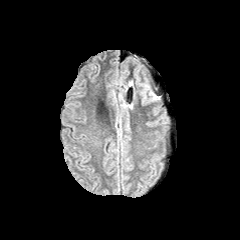
FLAIR MR image.
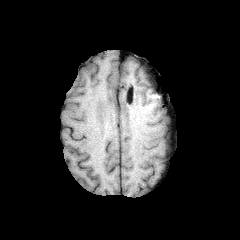
Same slice, T1-weighted MR image.
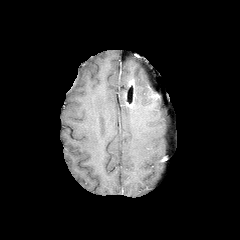
Post-contrast T1-weighted MR image.
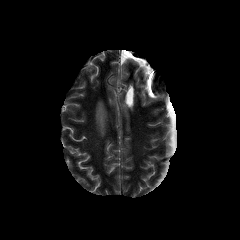
T2-weighted magnetic resonance.
Head.
Annotated regions:
• edema: {"x1": 136, "y1": 77, "x2": 149, "y2": 102}